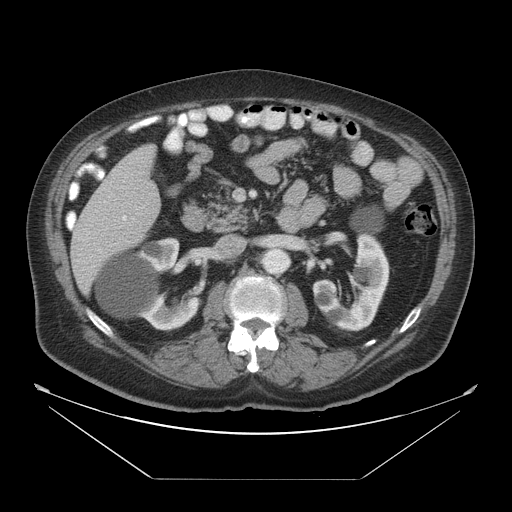 CT
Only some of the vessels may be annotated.
{"hepatic_vessel": ["x1=123, y1=216, x2=125, y2=219"]}